FLAIR MR image.
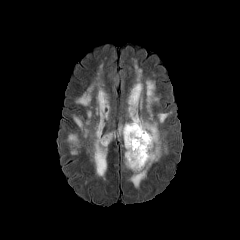
T1-weighted MRI.
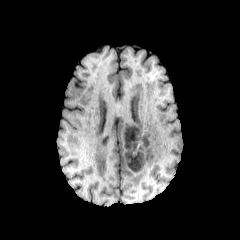
Post-contrast T1-weighted MR.
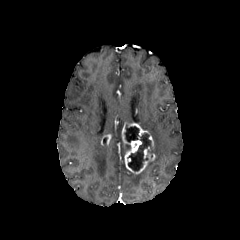
T2-weighted MR image.
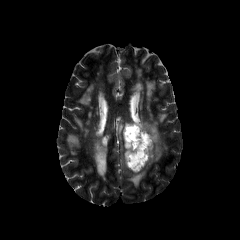
Brain.
enhancing_tumor:
  - region(121, 123, 155, 174)
  - region(100, 135, 113, 146)
non-enhancing_tumor_core:
  - region(123, 125, 139, 142)
  - region(127, 133, 152, 171)
edema:
  - region(158, 114, 168, 123)
  - region(127, 60, 163, 188)
  - region(73, 116, 88, 137)
  - region(76, 85, 93, 106)
  - region(145, 79, 159, 120)
  - region(67, 135, 81, 147)
  - region(92, 82, 109, 180)